Slice 394 of 771. Image width 400 mm. Abdomen. Computed tomography.

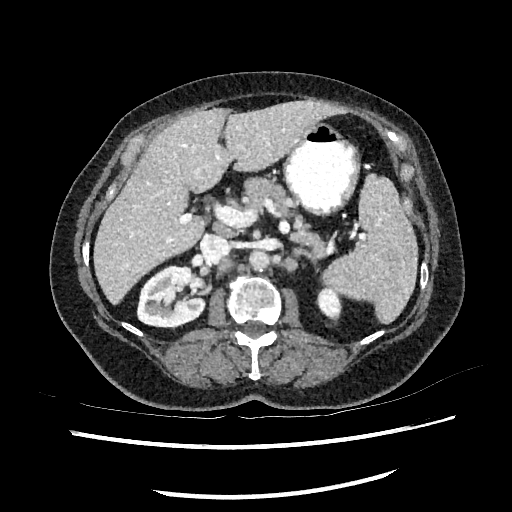 Kidney — l=319, t=289, r=339, b=316; l=138, t=267, r=204, b=326.
Liver — l=93, t=100, r=344, b=301.